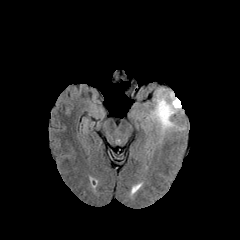
FLAIR MRI.
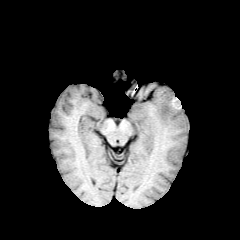
T1-weighted MR image.
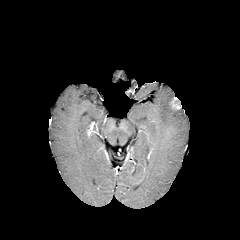
Post-contrast T1-weighted MRI of the same slice.
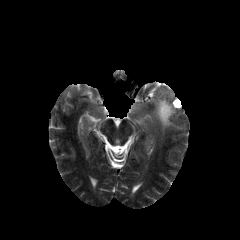
Same slice, T2-weighted magnetic resonance.
Head, 240x240 px
The edema is located at region(135, 87, 186, 139). The enhancing tumor is located at region(169, 96, 181, 111).